Computed tomography.
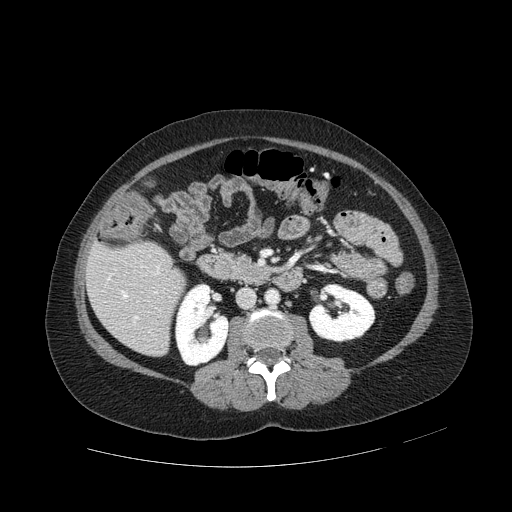 <segmentation>
  <pancreas>[230,254,267,282]</pancreas>
</segmentation>